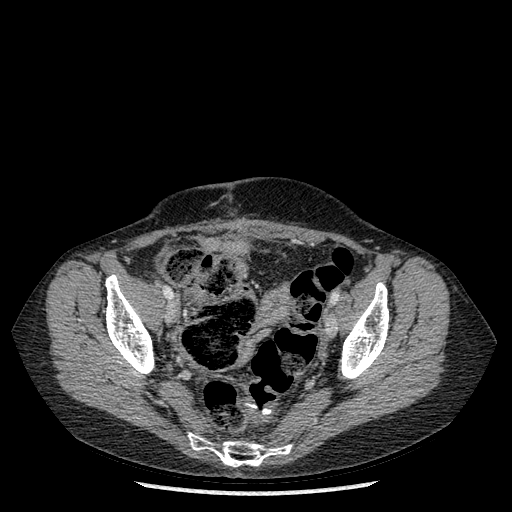
512x512 px; CT

bone:
  - l=188, t=432, r=292, b=466
  - l=341, t=282, r=388, b=378
  - l=105, t=274, r=153, b=376